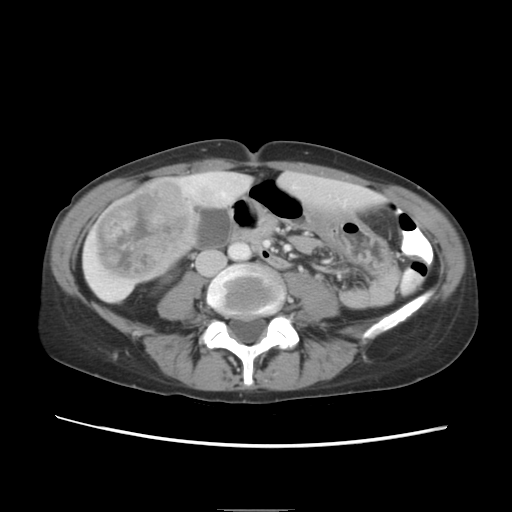

512x512 | CT | Liver
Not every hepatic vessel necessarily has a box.
Segmented structures:
- hepatic vessel: (x1=222, y1=192, x2=226, y2=196)
- liver tumor: (x1=95, y1=179, x2=195, y2=280)